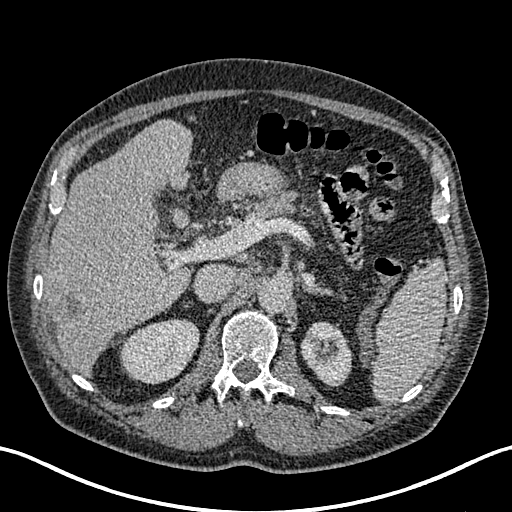
CT scan slice

2 liver lesion regions are located at region(55, 290, 94, 326); region(149, 185, 161, 203). The liver is bounded by region(45, 120, 192, 374). 2 kidney regions are located at region(122, 320, 198, 382); region(301, 323, 350, 385).